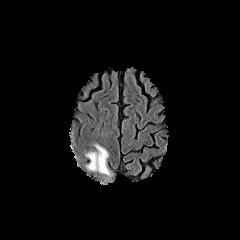
FLAIR magnetic resonance.
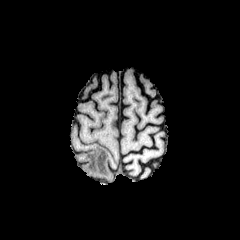
T1-weighted MRI.
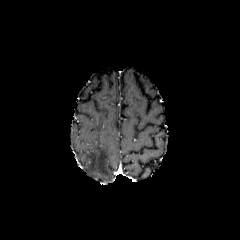
Post-contrast T1-weighted magnetic resonance of the same slice.
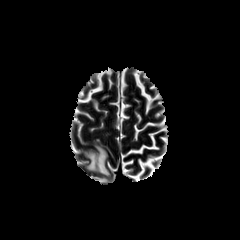
T2-weighted magnetic resonance of the same slice.
Brain, 240x240
Annotated regions:
- edema: [85, 145, 110, 177]